Slice 96/164 | Image width 500 mm | Computed tomography 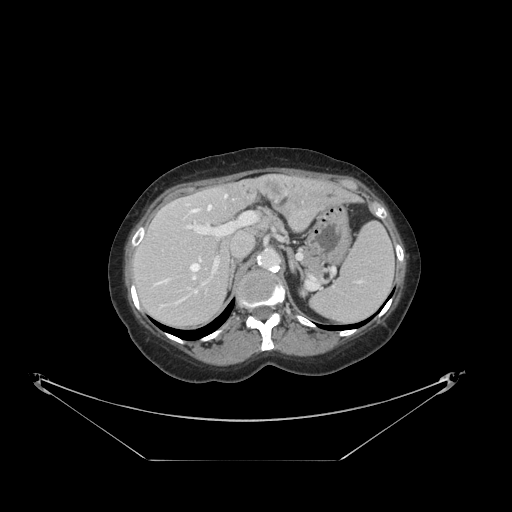
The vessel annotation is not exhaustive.
liver_tumor:
  - 260, 176, 287, 199
hepatic_vessel:
  - 190, 257, 200, 272
  - 225, 194, 226, 197
  - 186, 211, 256, 237
  - 214, 258, 218, 270
  - 156, 280, 166, 284
  - 190, 209, 196, 212
  - 231, 244, 251, 254
  - 176, 301, 180, 302
  - 192, 276, 195, 279
  - 190, 287, 199, 293
  - 207, 205, 211, 210